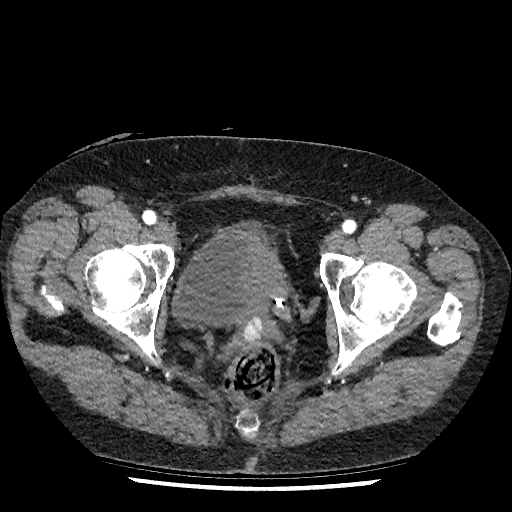 Image size 512x512. Lower abdomen. CT image. <segmentation>
  <urinary_bladder>[x1=171, y1=221, x2=292, y2=330]</urinary_bladder>
</segmentation>